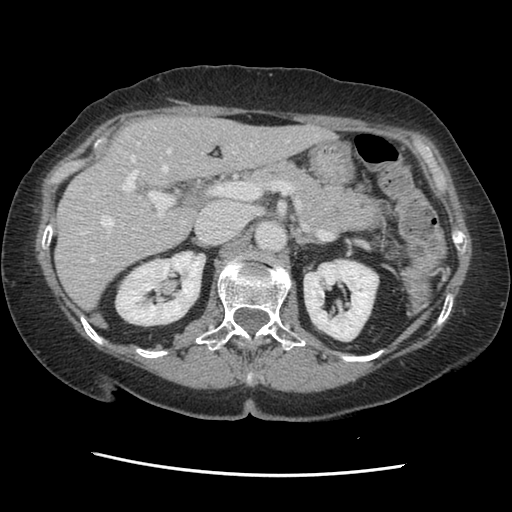

Computed tomography | Abdomen
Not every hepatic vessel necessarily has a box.
Hepatic vessel: (x1=167, y1=148, x2=171, y2=152), (x1=131, y1=155, x2=135, y2=161), (x1=101, y1=216, x2=113, y2=227), (x1=212, y1=182, x2=259, y2=199), (x1=162, y1=166, x2=167, y2=170), (x1=149, y1=191, x2=171, y2=216), (x1=122, y1=170, x2=138, y2=190), (x1=90, y1=256, x2=94, y2=261).